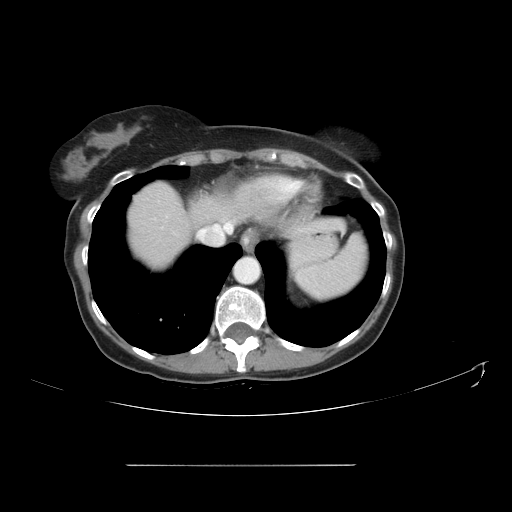 Liver | Computed tomography
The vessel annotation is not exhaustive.
2 hepatic vessel regions are bounded by [x1=199, y1=231, x2=201, y2=236], [x1=215, y1=224, x2=231, y2=232].